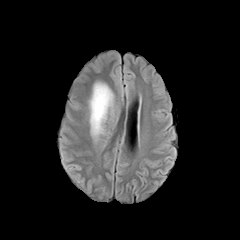
FLAIR MR image.
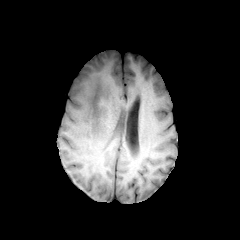
T1-weighted MR image.
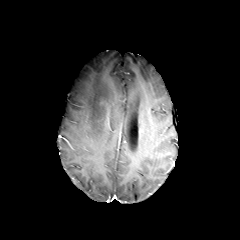
Post-contrast T1-weighted MRI of the same slice.
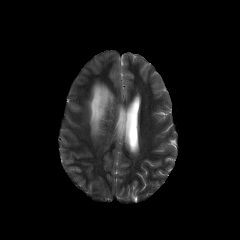
Same slice, T2-weighted MR image.
240x240 px
Annotated regions:
* edema: (left=89, top=83, right=112, bottom=136)